Slice 22 of 151, Abdomen, 512x512 px, CT scan slice

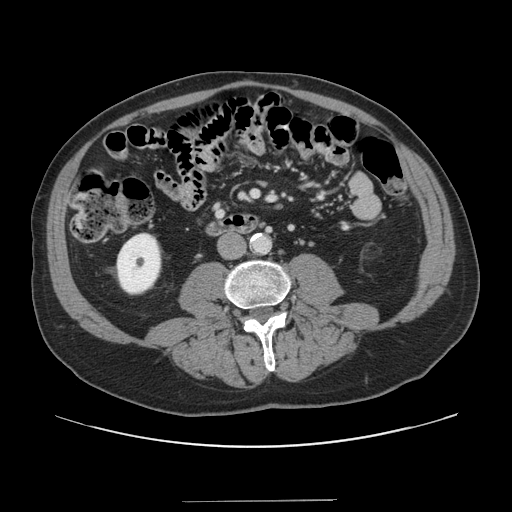 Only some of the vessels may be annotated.
{
  "hepatic_vessel": [
    "253,192,256,195"
  ]
}